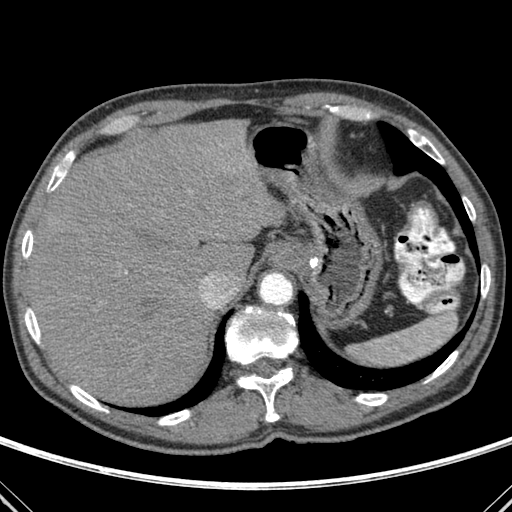

Computed tomography. Image size 512x512.

<segmentation>
  <liver>region(28, 119, 282, 406)</liver>
  <bone>region(47, 152, 73, 190); region(355, 394, 387, 406); region(409, 130, 444, 163); region(225, 306, 297, 365); region(70, 385, 107, 412); region(238, 368, 292, 421); region(22, 230, 33, 258); region(25, 308, 40, 343); region(463, 196, 475, 220); region(158, 410, 190, 425); region(426, 351, 458, 382); region(481, 265, 490, 297)</bone>
  <lung>region(120, 311, 231, 416); region(377, 121, 476, 258); region(298, 292, 474, 390)</lung>
</segmentation>